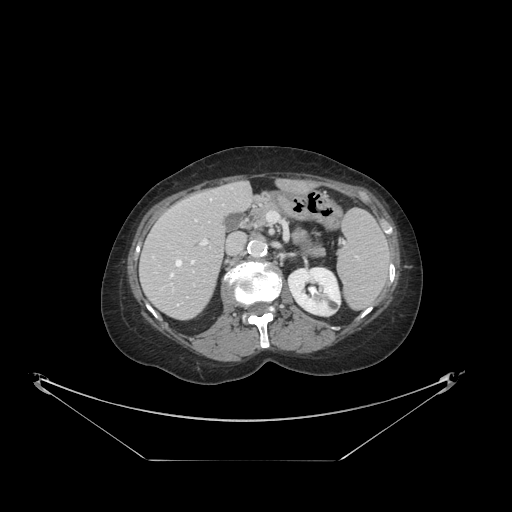 Liver, CT slice
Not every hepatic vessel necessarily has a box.
6 hepatic vessel regions are located at box=[170, 274, 172, 276]; box=[192, 261, 194, 262]; box=[201, 238, 206, 244]; box=[176, 260, 181, 265]; box=[266, 210, 279, 221]; box=[195, 219, 196, 221].